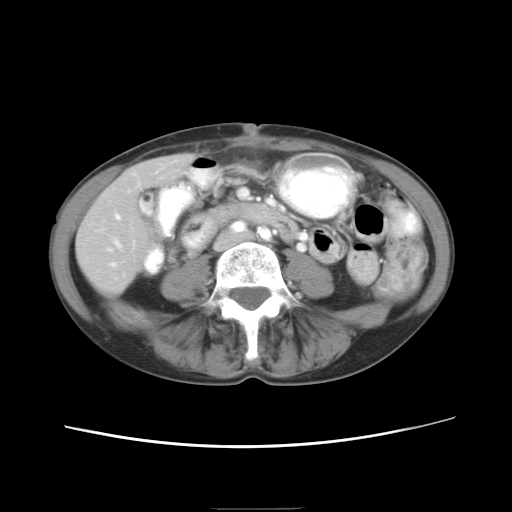

Abdomen | 512x512 px | CT

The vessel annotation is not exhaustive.
hepatic_vessel:
  - <box>111,262,114,265</box>
  - <box>115,214,118,218</box>
  - <box>115,241,117,244</box>